512x512 px | CT slice | Slice index 176 | Field of view 388 mm wide, 2.50 mm slice spacing 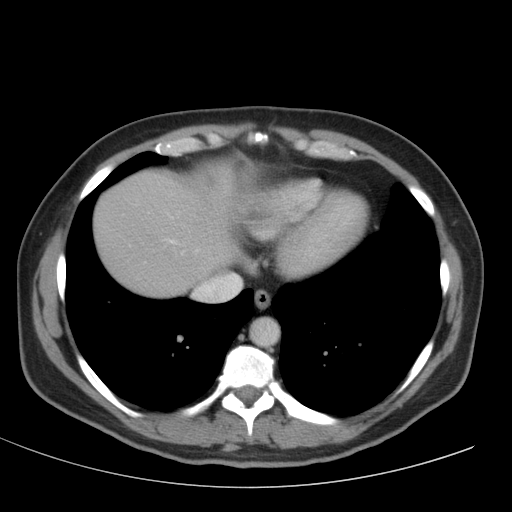

liver: bbox=[94, 167, 238, 296]